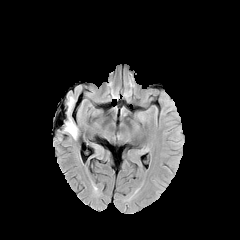
FLAIR MRI.
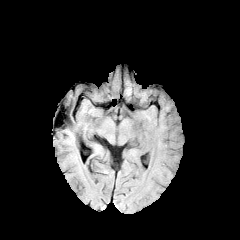
Same slice, T1-weighted MRI.
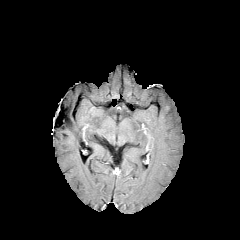
Post-contrast T1-weighted magnetic resonance.
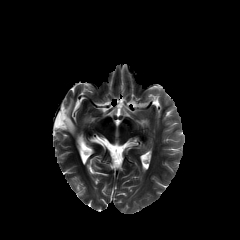
T2-weighted MR of the same slice.
Head. 240x240 px.
Edema — l=64, t=97, r=78, b=138.